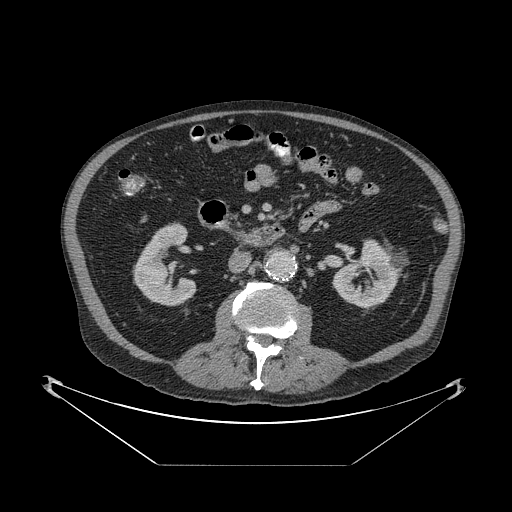

512x512 px; CT slice
Pancreas: box=[228, 215, 244, 230].